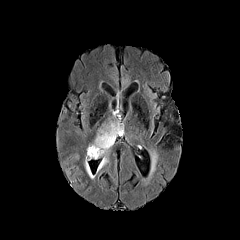
FLAIR MRI.
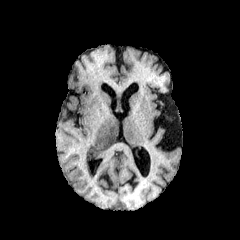
Same slice, T1-weighted magnetic resonance.
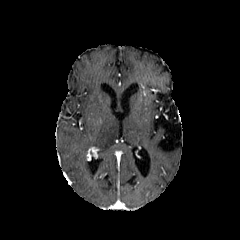
Post-contrast T1-weighted MR image.
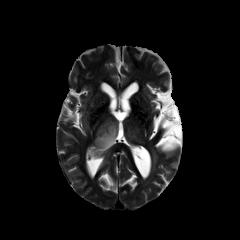
T2-weighted MR.
2 edema regions appear at rect(83, 159, 94, 179); rect(91, 122, 118, 156). The enhancing tumor is at rect(87, 147, 98, 160).